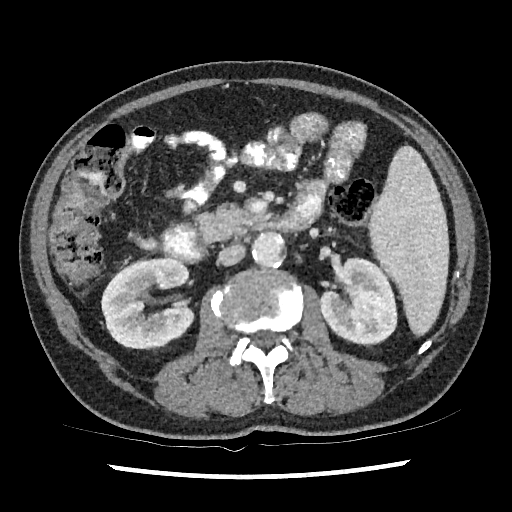
Image size 512x512, CT, Abdomen
kidney: x1=102 y1=258 x2=193 y2=348, x1=320 y1=258 x2=396 y2=343